240x240, Field of view 240x240 mm
FLAIR MR image.
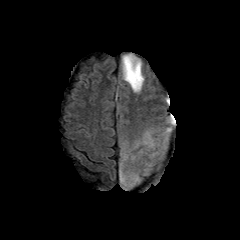
T1-weighted MR image.
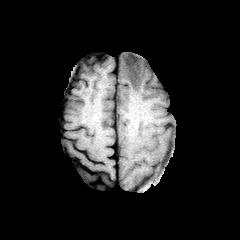
Post-contrast T1-weighted magnetic resonance.
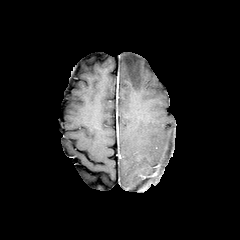
T2-weighted MR.
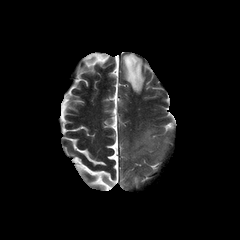
<segmentation>
  <edema>box=[120, 53, 144, 93]</edema>
  <non-enhancing_tumor_core>box=[127, 58, 139, 84]</non-enhancing_tumor_core>
</segmentation>